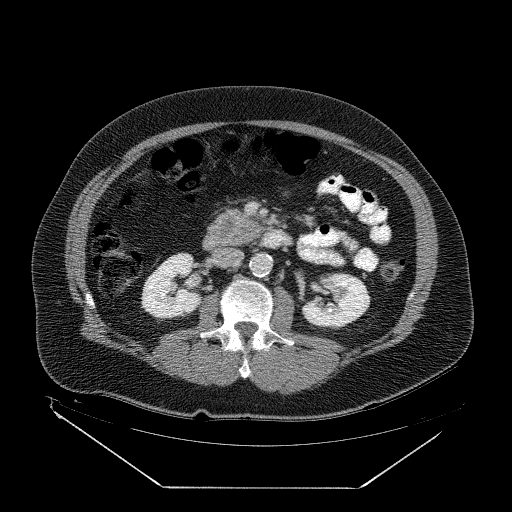 CT scan slice | Abdomen
pancreas: box=[208, 207, 255, 247] | pancreatic tumor: box=[211, 211, 243, 243]